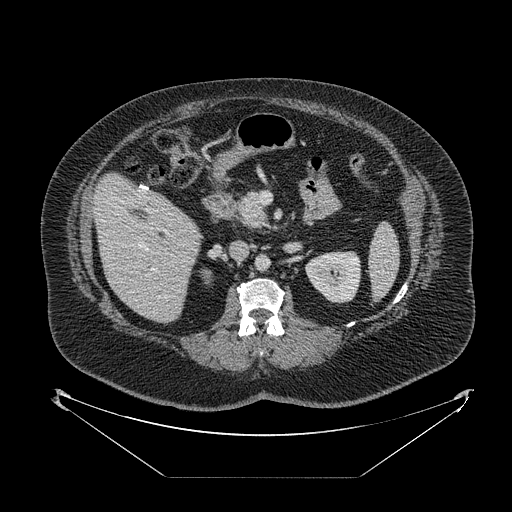
CT scan slice.
* pancreas: bbox(236, 190, 268, 229)